FLAIR MRI.
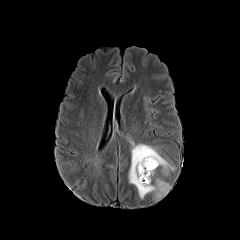
T1-weighted magnetic resonance.
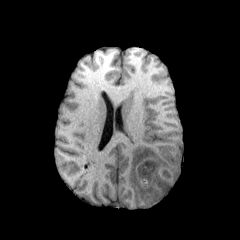
Post-contrast T1-weighted MR image.
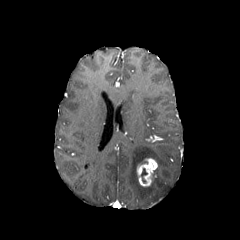
T2-weighted MR image.
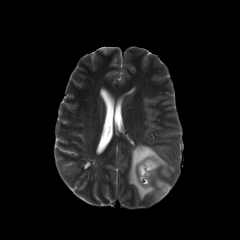
Image size 240x240
Edema: l=128, t=144, r=174, b=200.
Enhancing tumor: l=136, t=157, r=157, b=187.